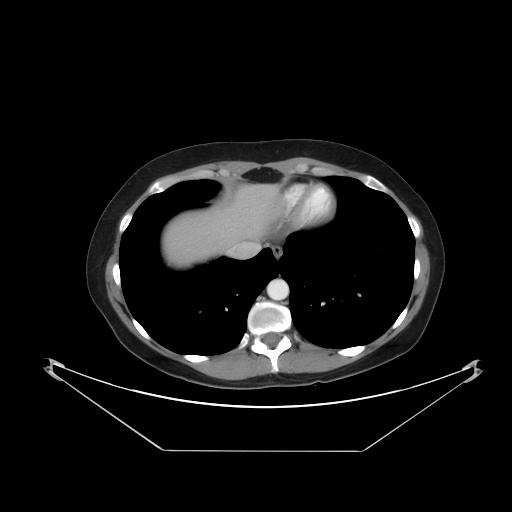

Liver. Computed tomography.

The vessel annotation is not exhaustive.
Hepatic vessel: bounding box 229 242 246 255.